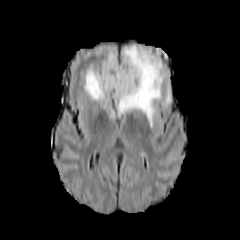
FLAIR MR image.
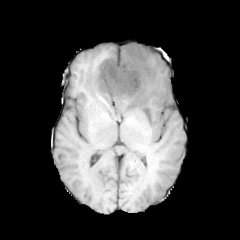
T1-weighted magnetic resonance.
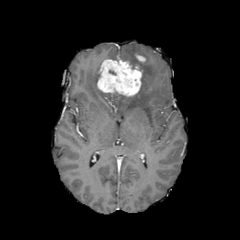
Post-contrast T1-weighted magnetic resonance of the same slice.
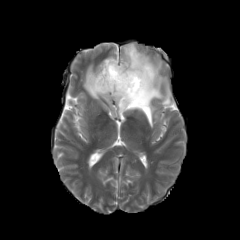
T2-weighted MR image.
The non-enhancing tumor core lies within [x1=107, y1=93, x2=135, y2=105]. The edema lies within [x1=83, y1=44, x2=171, y2=127]. The enhancing tumor is bounded by [x1=97, y1=59, x2=141, y2=96].